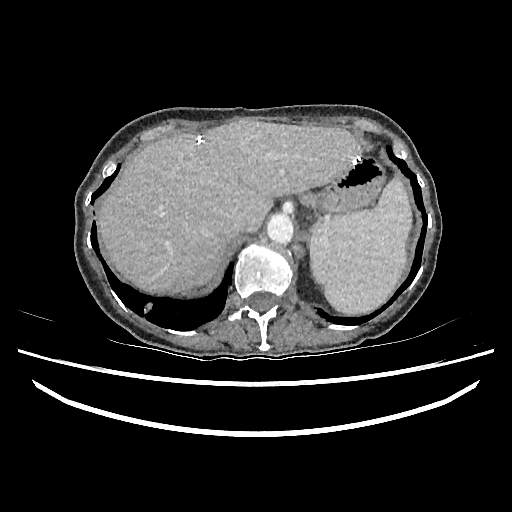 Abdomen, CT image

The liver lies within <box>101,120,361,291</box>.